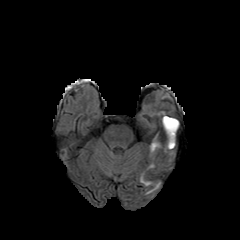
FLAIR MRI.
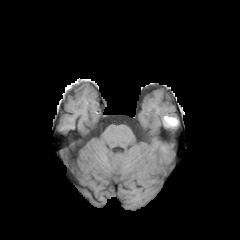
T1-weighted MRI of the same slice.
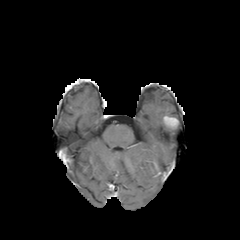
Post-contrast T1-weighted MR.
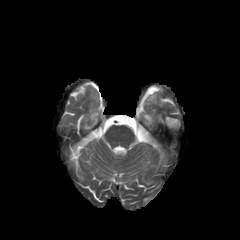
T2-weighted MR image.
240x240, Brain
2 edema regions are located at 162,117,175,135; 152,142,160,150. The non-enhancing tumor core is at 164,116,178,133.